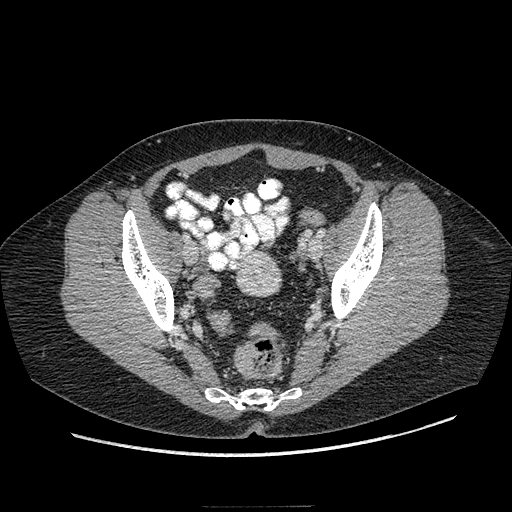 CT. 512x512 px.

Annotated regions:
* colon tumor: x1=235 y1=344 x2=256 y2=378